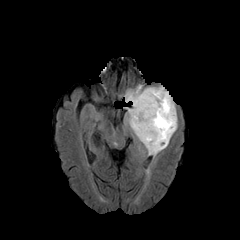
FLAIR magnetic resonance.
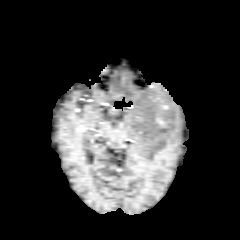
T1-weighted MRI.
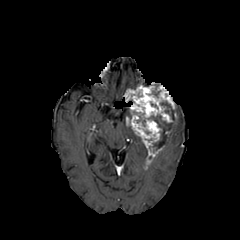
Post-contrast T1-weighted magnetic resonance.
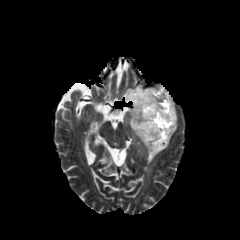
Same slice, T2-weighted MRI.
Brain
non-enhancing_tumor_core:
  - (160,101,174,119)
  - (151,114,173,148)
enhancing_tumor:
  - (123,86,176,147)
  - (148,147,161,154)
edema:
  - (153,117,178,159)
  - (123,108,149,156)